Slice index 508; CT slice; Image size 512x512

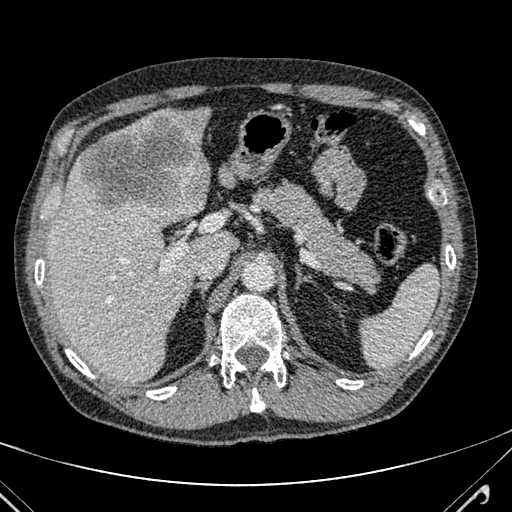

liver: box=[110, 114, 153, 139]; box=[154, 106, 212, 152]; box=[219, 166, 234, 186]; box=[47, 159, 237, 382] | liver lesion: box=[78, 113, 208, 210]